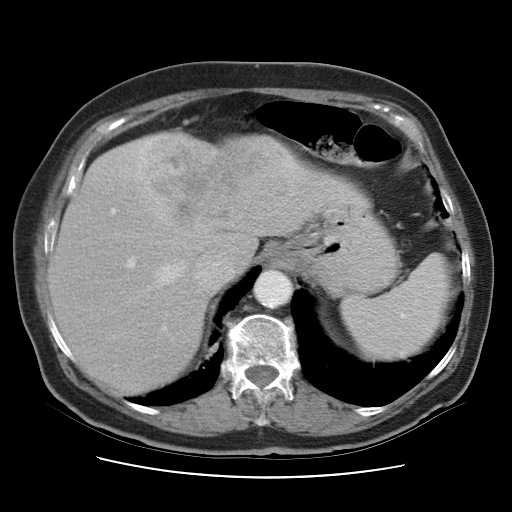
Image size 512x512 | CT slice | Abdomen

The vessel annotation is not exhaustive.
5 hepatic vessel regions are bounded by 121,291,148,305; 129,260,132,265; 199,264,201,265; 156,261,184,284; 201,261,222,281. The liver tumor lies within 143,137,280,230.